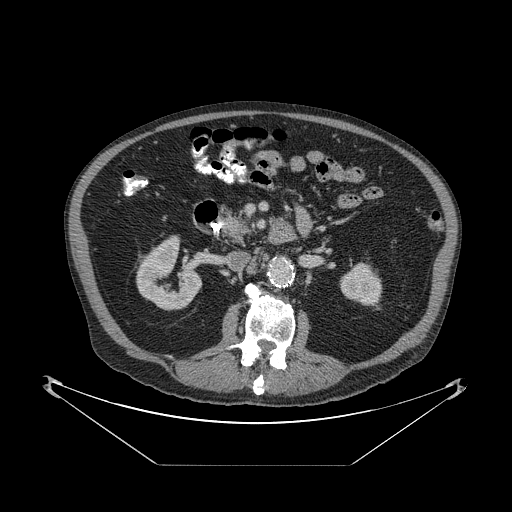
CT; 512x512
{
  "pancreas": [
    "222:211:253:243"
  ]
}